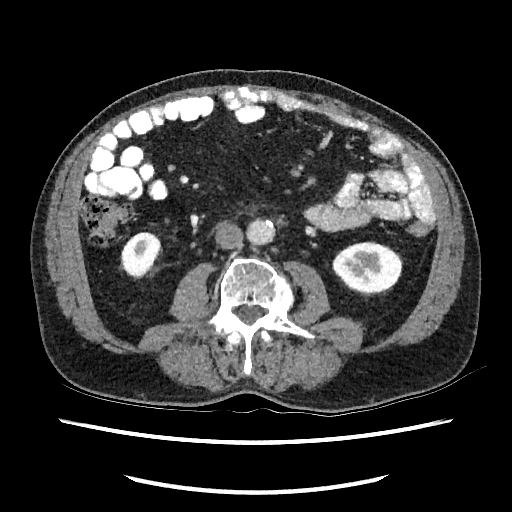 Abdomen, CT
Kidney = (left=121, top=232, right=160, bottom=277), (left=333, top=242, right=401, bottom=294).